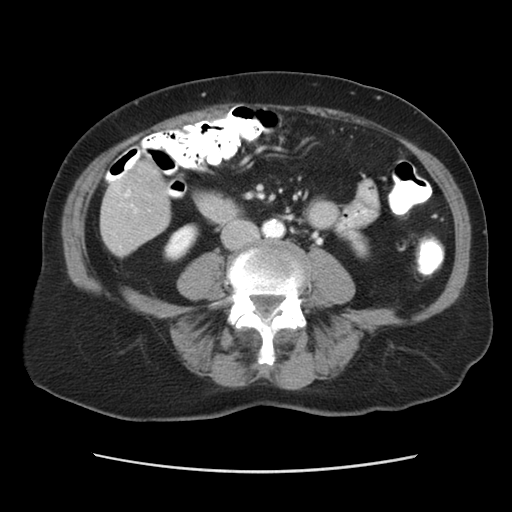

CT slice | 512x512 px
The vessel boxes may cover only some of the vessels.
Hepatic vessel: bounding box l=126, t=192, r=129, b=196.